Image size 240x240. Head.
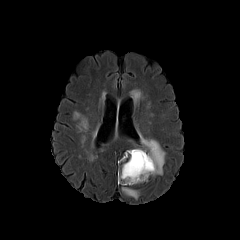
FLAIR MRI.
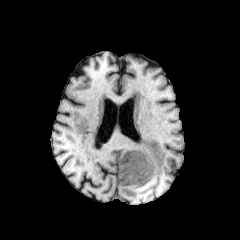
Same slice, T1-weighted MRI.
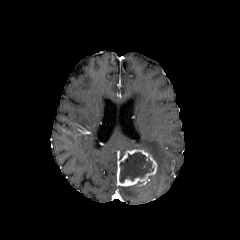
Post-contrast T1-weighted MRI.
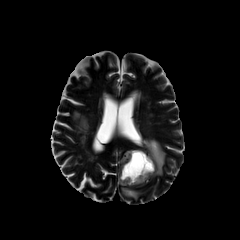
T2-weighted MRI.
The enhancing tumor lies within x1=117 y1=148 x2=157 y2=186. 2 edema regions appear at x1=121 y1=187 x2=139 y2=200, x1=141 y1=139 x2=165 y2=174. The non-enhancing tumor core is at x1=119 y1=152 x2=152 y2=182.